Brain
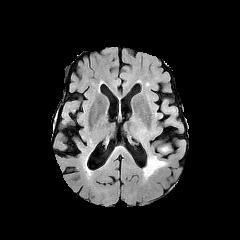
FLAIR MRI.
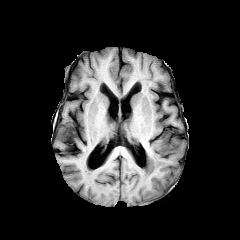
Same slice, T1-weighted MR image.
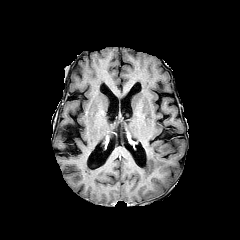
Post-contrast T1-weighted MR.
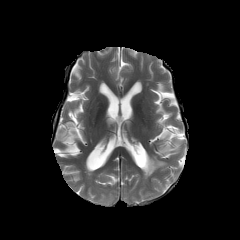
T2-weighted MR image of the same slice.
edema:
  - (left=143, top=154, right=167, bottom=179)